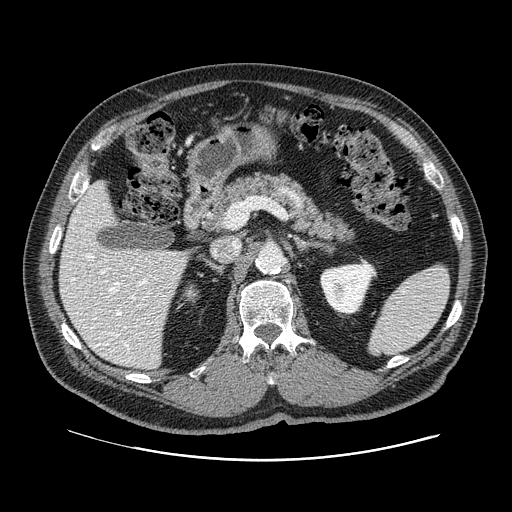 CT image. 512x512.
Findings:
- pancreas: bbox(191, 172, 356, 244)